FLAIR magnetic resonance.
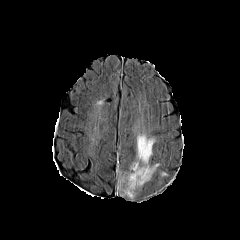
T1-weighted MR.
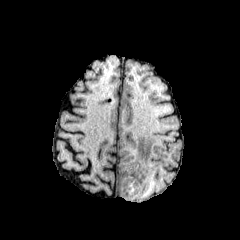
Post-contrast T1-weighted MR.
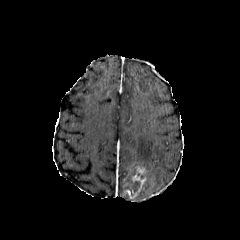
T2-weighted MR.
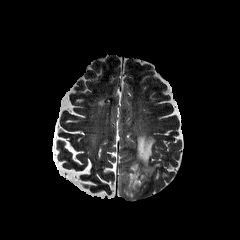
Segmented structures:
* edema: (134,126,160,182)
* enhancing tumor: (122,164,148,198)
* non-enhancing tumor core: (127,181,139,194)